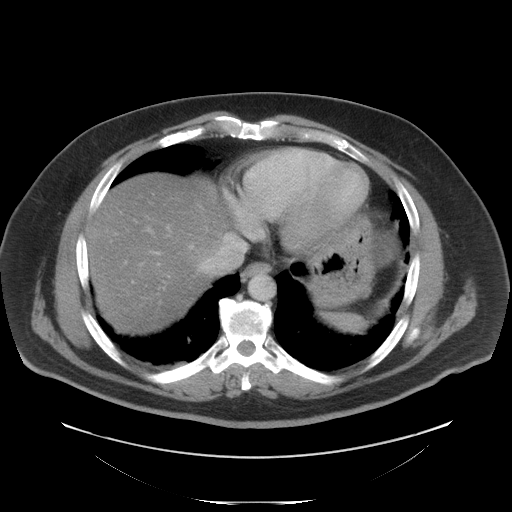
CT slice, Abdomen
Findings:
* pancreatic tumor: [373,233,396,267]